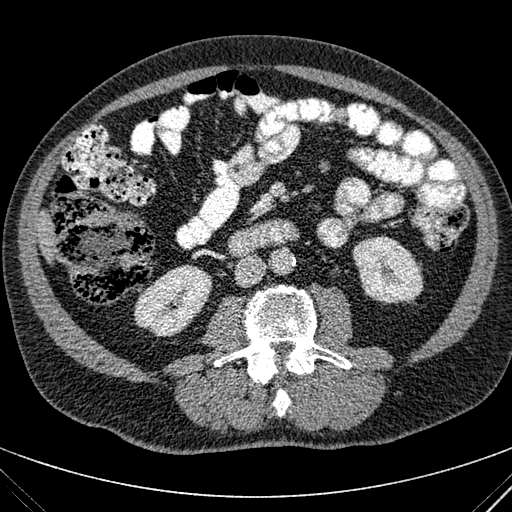 Liver | Computed tomography
2 kidney regions appear at <box>353,236,422,302</box>, <box>134,265,211,336</box>. The liver is at <box>37,211,54,260</box>.